Prostate, Image size 320x320
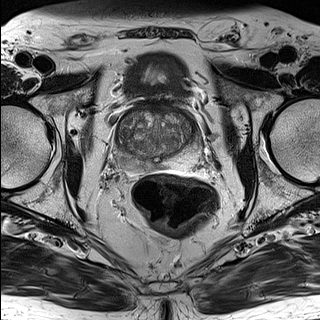
T2-weighted magnetic resonance.
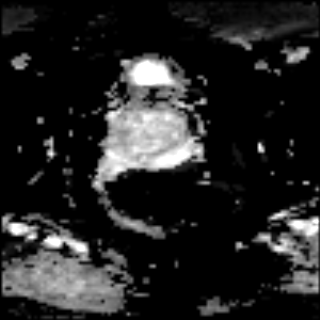
ADC MRI of the same slice.
- prostate peripheral zone: {"x1": 117, "y1": 131, "x2": 200, "y2": 173}
- prostate transition zone: {"x1": 117, "y1": 109, "x2": 198, "y2": 162}